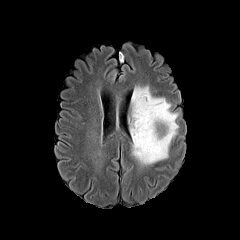
FLAIR MR.
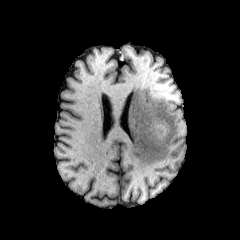
T1-weighted MR image of the same slice.
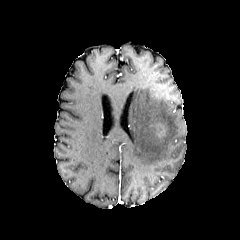
Post-contrast T1-weighted MR image of the same slice.
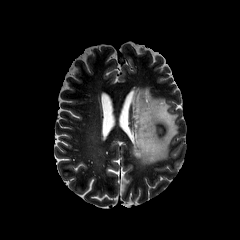
T2-weighted magnetic resonance.
Edema at 130,86,178,165.
Non-enhancing tumor core at 155,122,168,138.